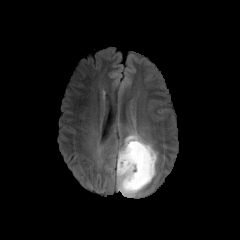
FLAIR MR.
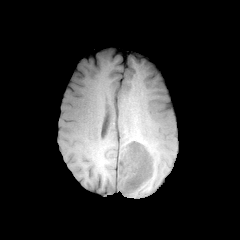
T1-weighted MR image of the same slice.
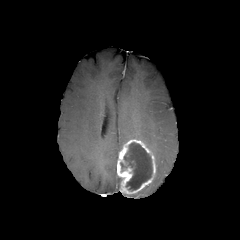
Same slice, post-contrast T1-weighted MR.
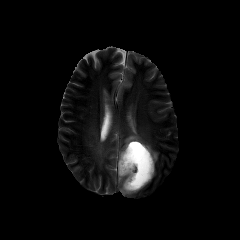
T2-weighted MR.
<segmentation>
  <edema>116 175 119 190, 112 124 158 167</edema>
  <non-enhancing_tumor_core>121 142 151 189</non-enhancing_tumor_core>
  <enhancing_tumor>117 139 155 194</enhancing_tumor>
</segmentation>